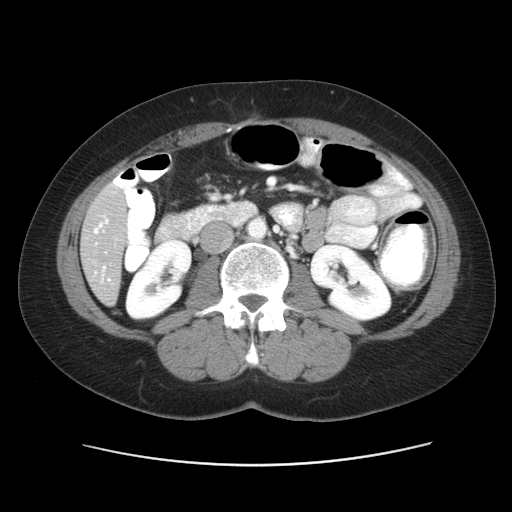 CT
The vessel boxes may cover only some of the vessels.
Hepatic vessel — bbox(95, 216, 107, 232); bbox(101, 266, 109, 282).